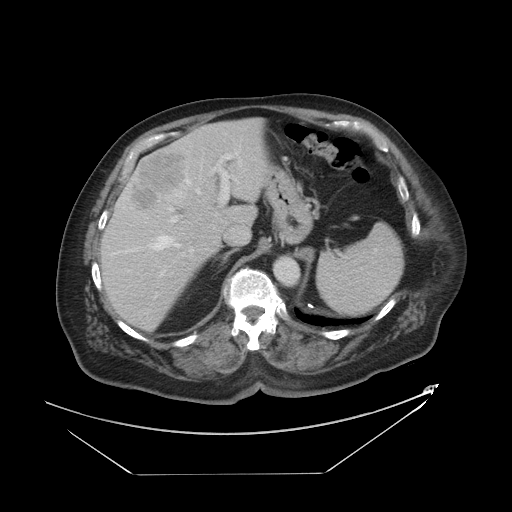

Image size 512x512. Abdomen. CT. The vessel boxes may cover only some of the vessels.
4 hepatic vessel regions appear at {"x1": 197, "y1": 191, "x2": 199, "y2": 192}, {"x1": 222, "y1": 173, "x2": 227, "y2": 196}, {"x1": 222, "y1": 155, "x2": 231, "y2": 157}, {"x1": 208, "y1": 161, "x2": 219, "y2": 175}. The liver tumor lies within {"x1": 128, "y1": 149, "x2": 187, "y2": 214}.